FLAIR MRI.
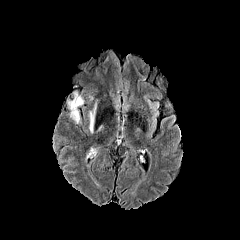
T1-weighted MRI.
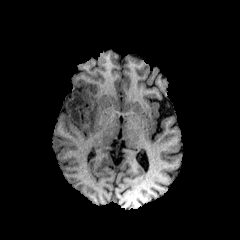
Post-contrast T1-weighted magnetic resonance.
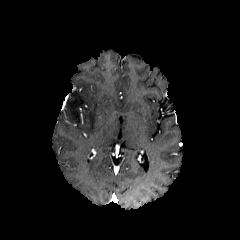
T2-weighted MRI.
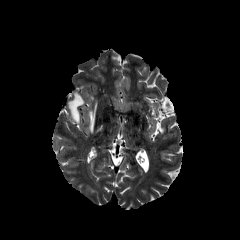
240x240 px
edema:
  - [89, 102, 99, 133]
  - [67, 92, 82, 123]